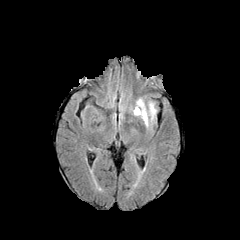
FLAIR magnetic resonance.
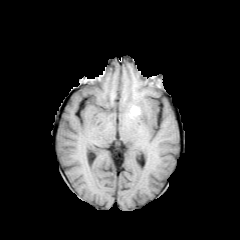
Same slice, T1-weighted MR.
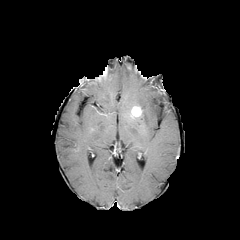
Post-contrast T1-weighted MR.
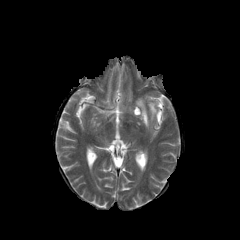
T2-weighted MRI.
2 edema regions are located at box=[149, 102, 156, 119]; box=[136, 98, 149, 126]. The enhancing tumor is at box=[130, 106, 142, 116].